Slice index 39. CT slice.
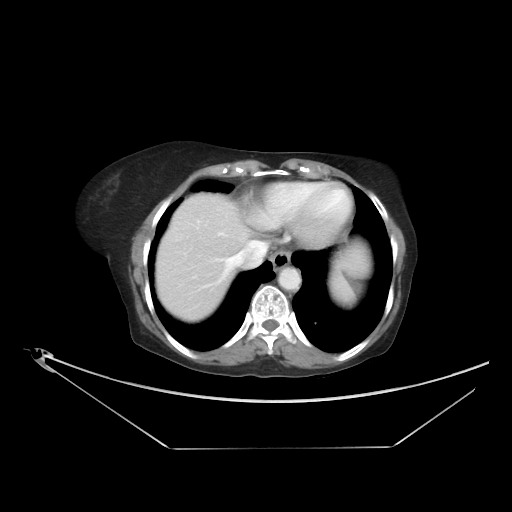

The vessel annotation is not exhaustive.
Hepatic vessel = [248,242,254,249], [258,244,263,252], [227,254,240,265].